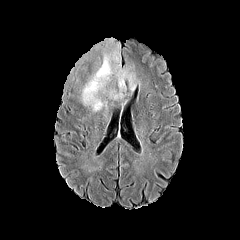
FLAIR MR.
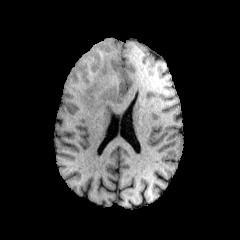
T1-weighted MRI of the same slice.
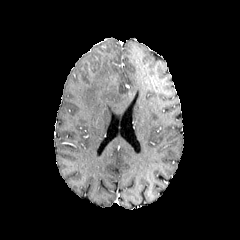
Same slice, post-contrast T1-weighted magnetic resonance.
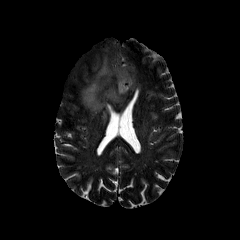
T2-weighted MRI of the same slice.
Brain
edema: box=[81, 43, 139, 111]